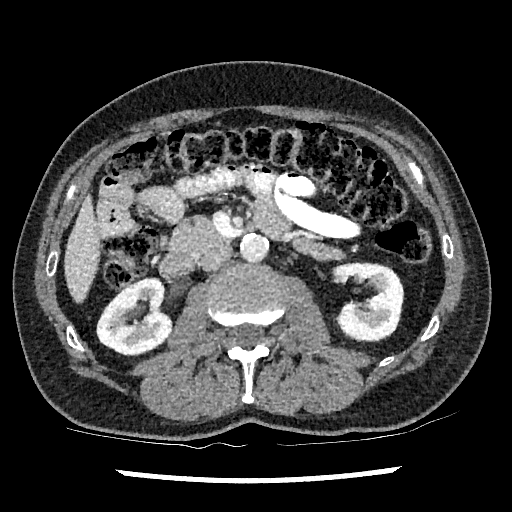 CT image
Liver — 65:196:100:303.
Kidney — 337:264:402:339, 97:279:170:353.